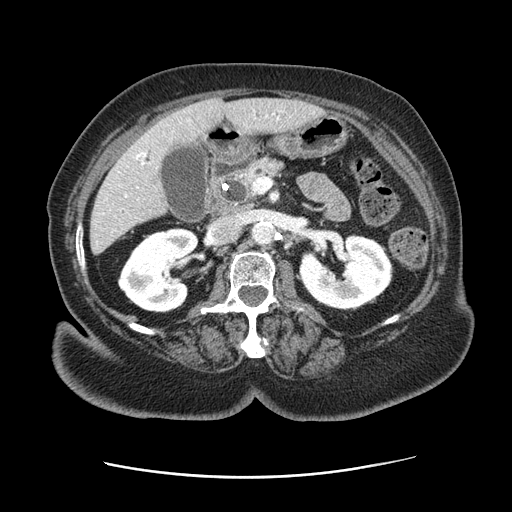

CT
<segmentation>
  <pancreas>(left=228, top=157, right=287, bottom=192)</pancreas>
</segmentation>